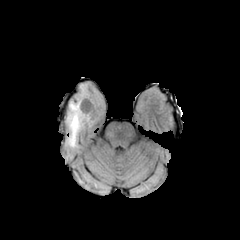
FLAIR MR image.
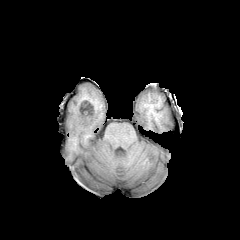
T1-weighted MR image of the same slice.
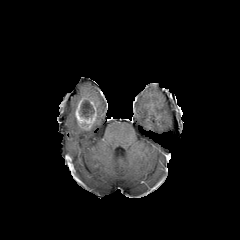
Post-contrast T1-weighted MRI of the same slice.
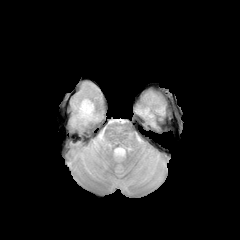
T2-weighted MR.
240x240.
The edema is at x1=67 y1=96 x2=93 y2=147. The non-enhancing tumor core appears at x1=81 y1=104 x2=94 y2=123. The enhancing tumor is at x1=75 y1=108 x2=83 y2=124.